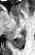 Hippocampus, MRI slice
Posterior hippocampus = left=11, top=32, right=24, bottom=48.